Hippocampus. MR image. Slice 32/40. 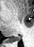 Segmented structures:
- posterior hippocampus: 7:36:20:42